CT scan slice. 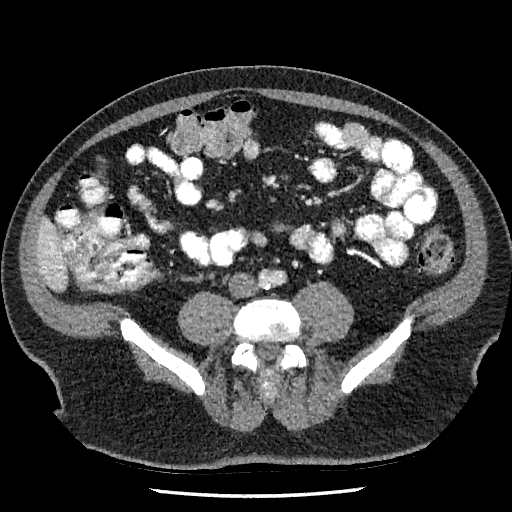 The liver is bounded by {"x1": 37, "y1": 217, "x2": 66, "y2": 290}.